FLAIR MRI.
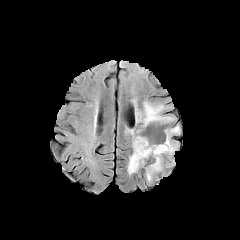
T1-weighted MRI.
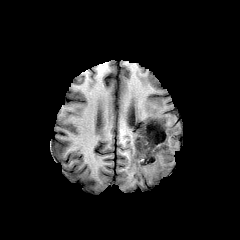
Post-contrast T1-weighted MRI.
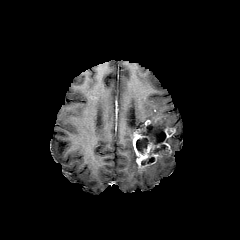
T2-weighted magnetic resonance.
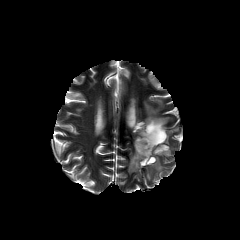
Brain
The enhancing tumor appears at x1=133 y1=133 x2=153 y2=167. 2 edema regions are located at x1=127 y1=138 x2=174 y2=179, x1=135 y1=102 x2=172 y2=124. The non-enhancing tumor core appears at x1=134 y1=120 x2=174 y2=165.